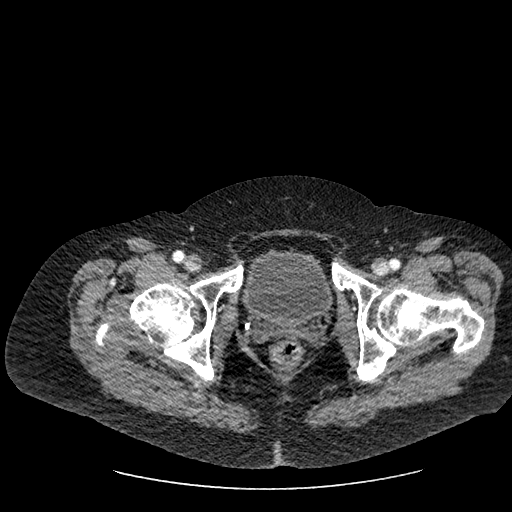 CT | Lower abdomen
Annotated regions:
• urinary bladder: rect(238, 249, 333, 329)